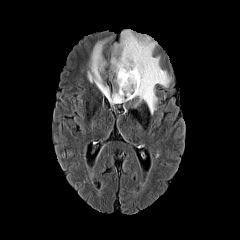
FLAIR MRI.
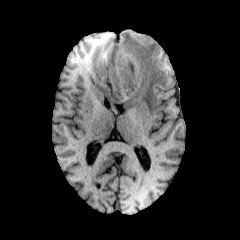
T1-weighted MRI.
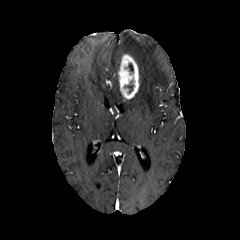
Post-contrast T1-weighted MR image.
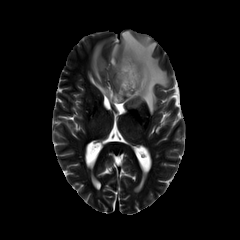
T2-weighted MRI.
Segmented structures:
- enhancing tumor: {"x1": 118, "y1": 53, "x2": 141, "y2": 100}
- edema: {"x1": 87, "y1": 29, "x2": 170, "y2": 114}